FLAIR MR.
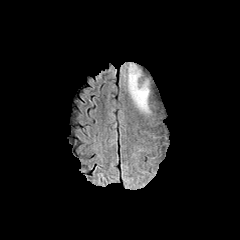
T1-weighted MR image.
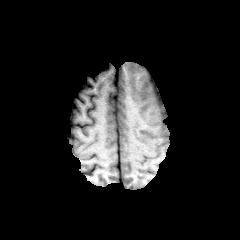
Post-contrast T1-weighted MR.
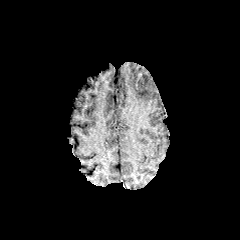
T2-weighted MR.
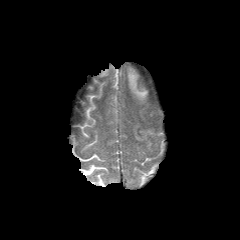
<segmentation>
  <edema>(128,71,148,106)</edema>
</segmentation>